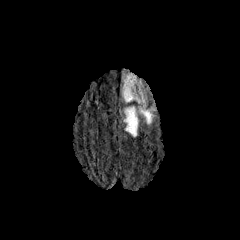
FLAIR magnetic resonance.
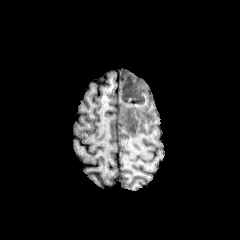
T1-weighted MR image of the same slice.
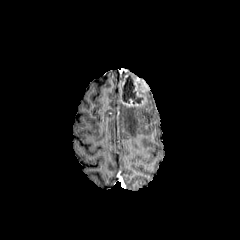
Post-contrast T1-weighted magnetic resonance.
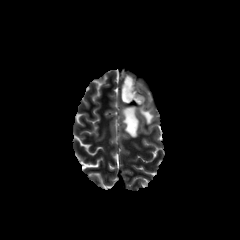
T2-weighted MR of the same slice.
The non-enhancing tumor core is bounded by l=122, t=74, r=143, b=103. The edema is at l=123, t=104, r=155, b=137. The enhancing tumor is bounded by l=120, t=72, r=149, b=109.